Slice 85 of 260; CT; Liver; Image size 512x512
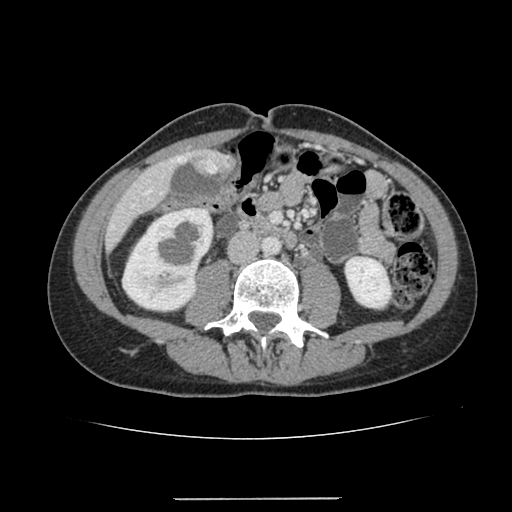

kidney: bbox(346, 257, 390, 307); bbox(123, 208, 212, 309) | liver: bbox(105, 150, 232, 251) | liver lesion: bbox(212, 155, 220, 163)